Computed tomography. Slice 503 of 677.
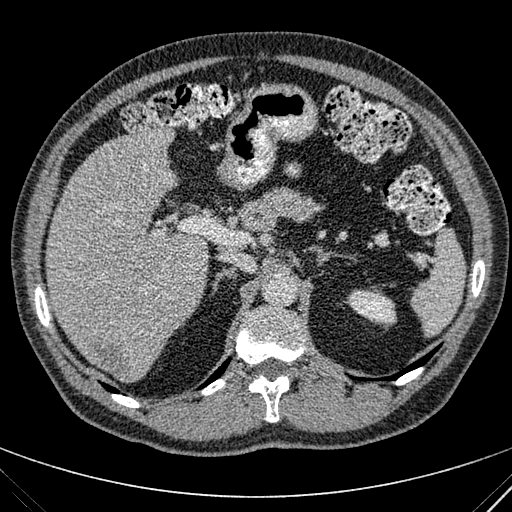

Kidney — <bbox>348, 290, 396, 323</bbox>.
Liver — <bbox>46, 125, 206, 380</bbox>.
Liver lesion — <bbox>83, 332, 130, 374</bbox>.